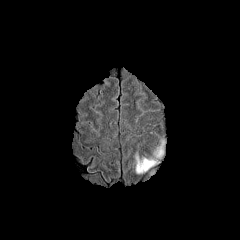
FLAIR MRI.
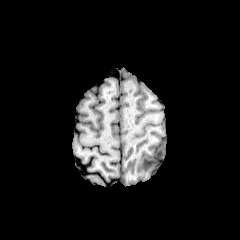
Same slice, T1-weighted MRI.
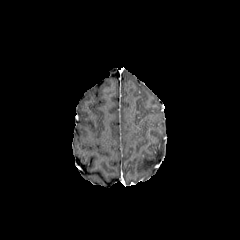
Post-contrast T1-weighted MR of the same slice.
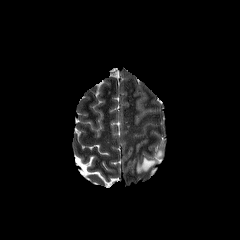
T2-weighted MR image.
Head.
edema: bbox(136, 159, 155, 173)